Head, Slice 95/155
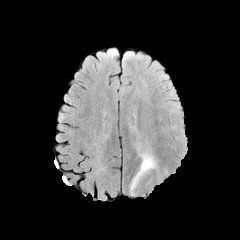
FLAIR MRI.
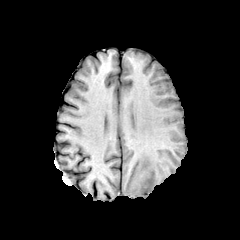
T1-weighted MRI of the same slice.
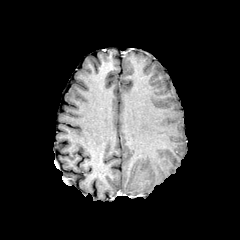
Post-contrast T1-weighted MR image.
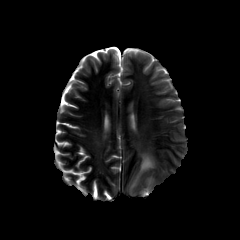
Same slice, T2-weighted MRI.
Segmented structures:
• edema: (left=129, top=153, right=157, bottom=195)